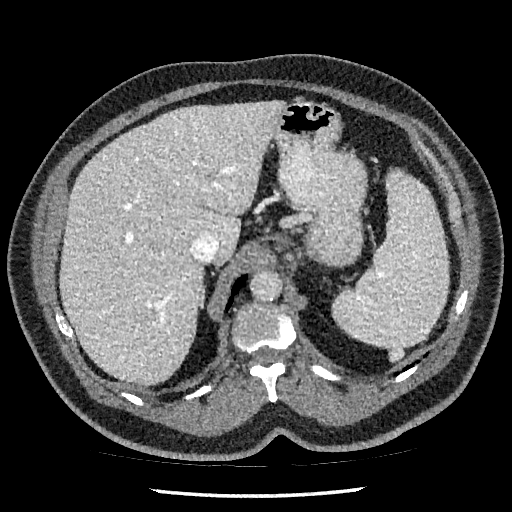 CT scan slice, Abdomen, Image size 512x512
liver:
  - <bbox>60, 101, 282, 384</bbox>